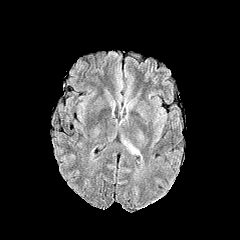
FLAIR MR.
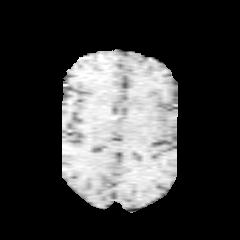
T1-weighted MR.
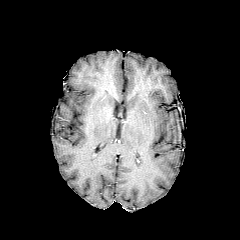
Post-contrast T1-weighted MRI of the same slice.
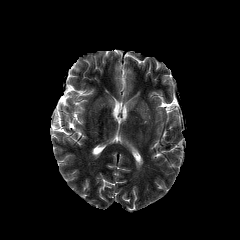
T2-weighted MRI.
240x240, Brain
<segmentation>
  <edema>(left=124, top=96, right=134, bottom=111), (left=122, top=138, right=140, bottom=154)</edema>
</segmentation>